Slice index 6, Image width 35 mm, MR

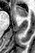

anterior hippocampus: {"x1": 15, "y1": 6, "x2": 26, "y2": 17}